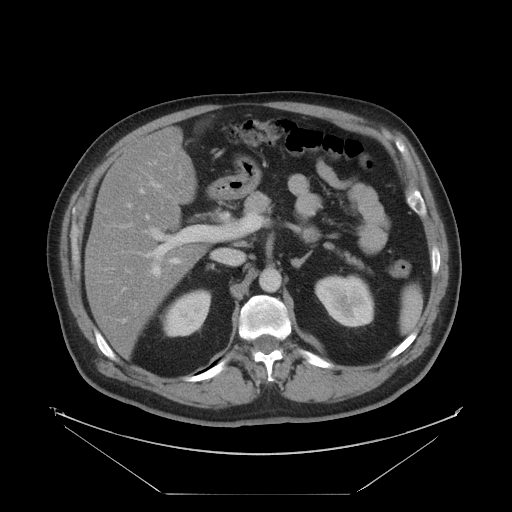
CT
pancreas:
  - x1=298 y1=224 x2=320 y2=243
  - x1=329 y1=245 x2=368 y2=270
  - x1=244 y1=191 x2=271 y2=215